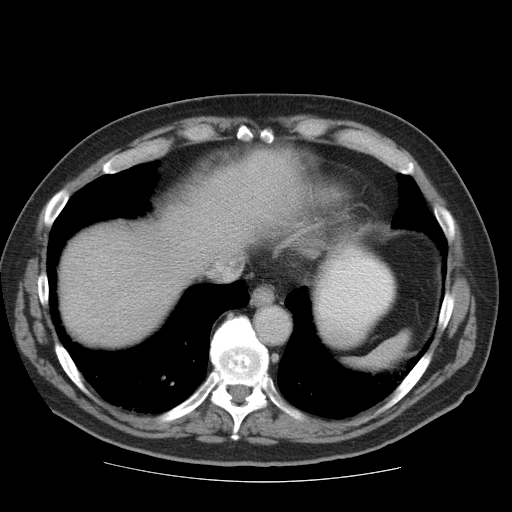
512x512 px | CT slice
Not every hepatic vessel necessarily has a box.
hepatic_vessel:
  - (left=207, top=259, right=234, bottom=280)